FLAIR magnetic resonance.
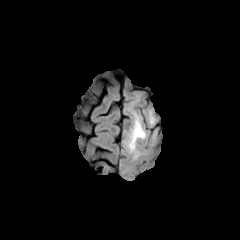
T1-weighted magnetic resonance.
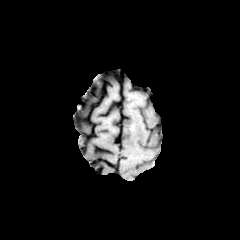
Post-contrast T1-weighted MRI.
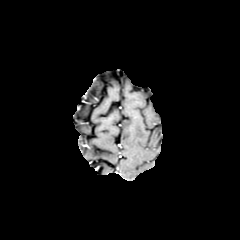
T2-weighted MR.
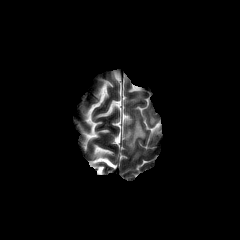
Brain | 240x240
edema: bbox(125, 114, 146, 152)